Slice index 62, Brain, Image size 240x240
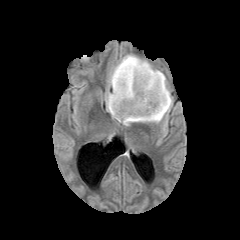
FLAIR MRI.
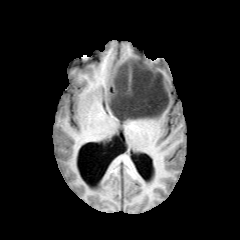
T1-weighted magnetic resonance of the same slice.
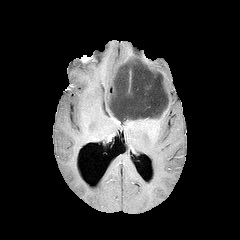
Post-contrast T1-weighted MR of the same slice.
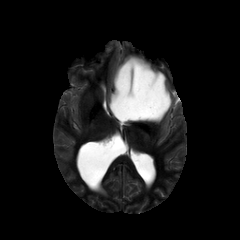
Same slice, T2-weighted MR image.
The edema is bounded by left=103, top=53, right=173, bottom=127. The non-enhancing tumor core appears at left=110, top=58, right=169, bottom=122.